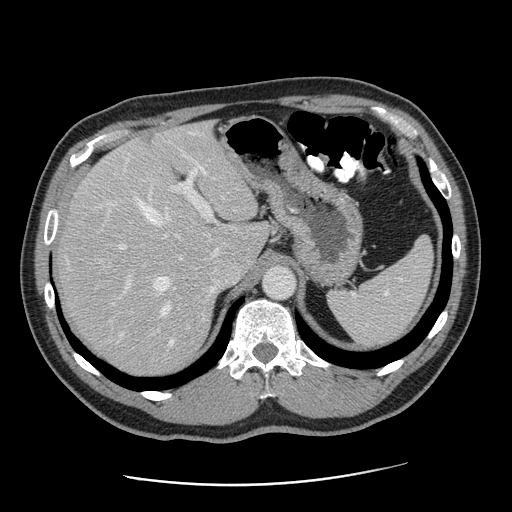

CT image; Abdomen

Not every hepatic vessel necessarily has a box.
12 hepatic vessel regions are located at [154, 276, 169, 289], [136, 197, 158, 222], [173, 163, 214, 221], [203, 244, 242, 283], [170, 340, 173, 344], [166, 210, 168, 218], [121, 244, 126, 248], [127, 275, 130, 287], [120, 333, 123, 333], [180, 256, 182, 258], [161, 306, 168, 315], [244, 256, 246, 261]. The liver tumor appears at [139, 133, 158, 147].